FLAIR magnetic resonance.
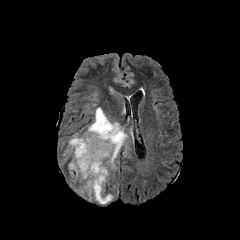
T1-weighted MR.
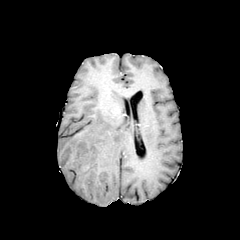
Post-contrast T1-weighted MR image.
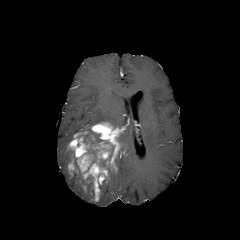
T2-weighted MR image.
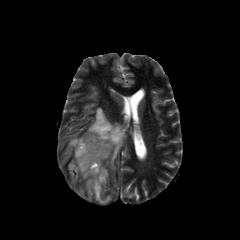
Head.
{"enhancing_tumor": ["(x1=68, y1=122, x2=123, y2=201)", "(x1=68, y1=159, x2=74, y2=170)"], "edema": ["(x1=88, y1=107, x2=121, y2=128)", "(x1=63, y1=137, x2=72, y2=155)", "(x1=119, y1=132, x2=128, y2=151)", "(x1=98, y1=183, x2=114, y2=204)", "(x1=78, y1=181, x2=94, y2=200)"], "non-enhancing_tumor_core": ["(x1=86, y1=175, x2=93, y2=187)", "(x1=83, y1=129, x2=103, y2=163)", "(x1=100, y1=159, x2=110, y2=173)", "(x1=69, y1=151, x2=82, y2=182)"]}